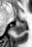

32x47. MR.
posterior hippocampus: l=13, t=21, r=25, b=34